CT, Image size 512x512 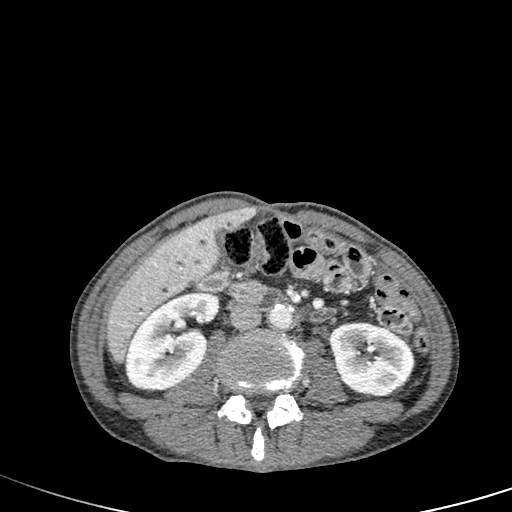

Segmented structures:
- liver: box(106, 213, 225, 363)
- liver lesion: box(219, 207, 255, 229)
- kidney: box(330, 323, 413, 395); box(126, 293, 218, 389)